MR image, Slice 75/100, Heart

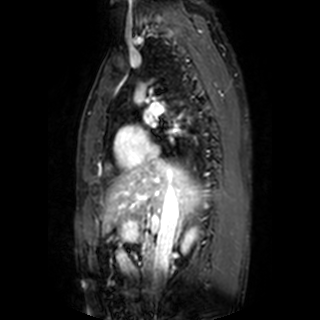 Left atrium — bbox=[145, 112, 153, 124].